FLAIR MR.
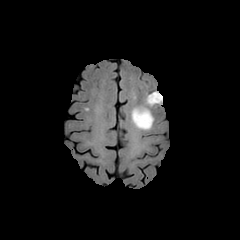
T1-weighted MR image.
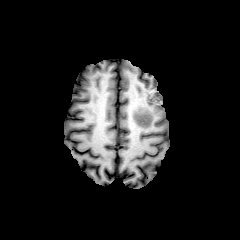
Post-contrast T1-weighted magnetic resonance.
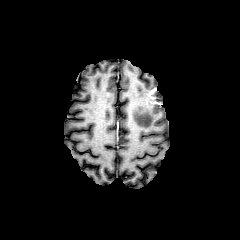
T2-weighted MRI.
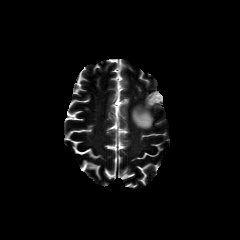
{"non-enhancing_tumor_core": ["bbox(151, 91, 162, 102)"], "enhancing_tumor": ["bbox(148, 87, 162, 104)"], "edema": ["bbox(132, 95, 156, 130)"]}